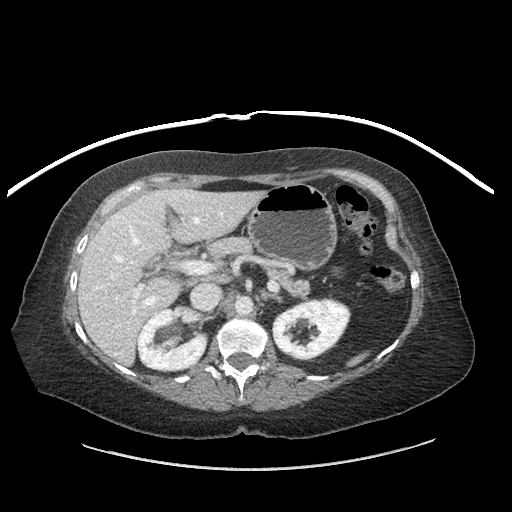 CT scan slice
Pancreas: 269, 269, 308, 296.